FLAIR magnetic resonance.
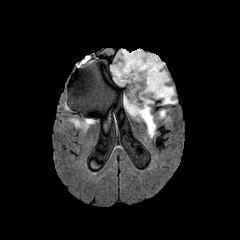
T1-weighted MRI.
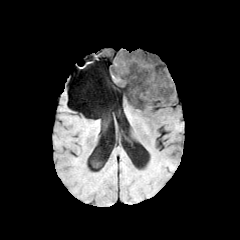
Post-contrast T1-weighted MR.
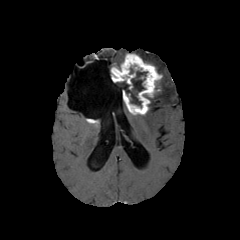
T2-weighted MR.
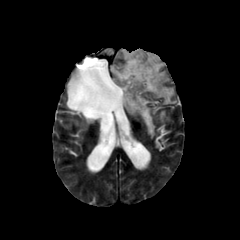
240x240, Head
Annotated regions:
* enhancing tumor: [111, 54, 161, 114]
* non-enhancing tumor core: [120, 70, 147, 106]
* edema: [126, 107, 155, 137], [158, 110, 166, 119], [114, 50, 128, 61], [134, 50, 176, 105]